Computed tomography.

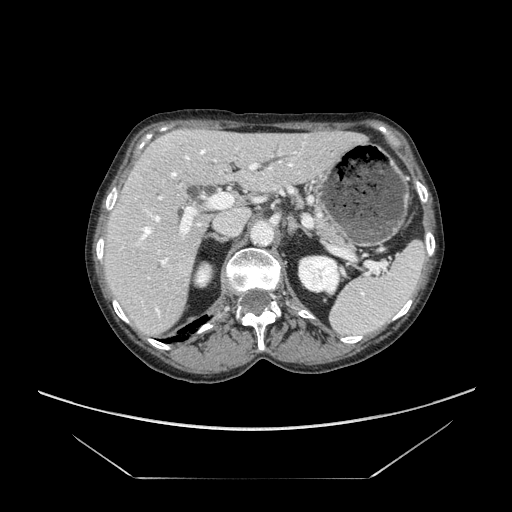
Pancreas: bounding box x1=310 y1=199 x2=356 y2=253.